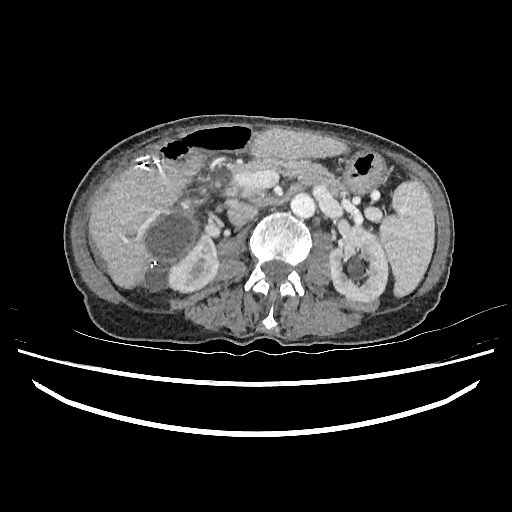 Liver. Computed tomography. 512x512.
2 kidney regions are bounded by bbox=[329, 228, 387, 301]; bbox=[169, 222, 219, 292]. 2 liver lesion regions are bounded by bbox=[143, 212, 196, 291]; bbox=[93, 247, 105, 269]. 3 liver regions are bounded by bbox=[182, 235, 195, 254]; bbox=[252, 129, 348, 157]; bbox=[89, 154, 202, 287].